CT image, Slice 394 of 677

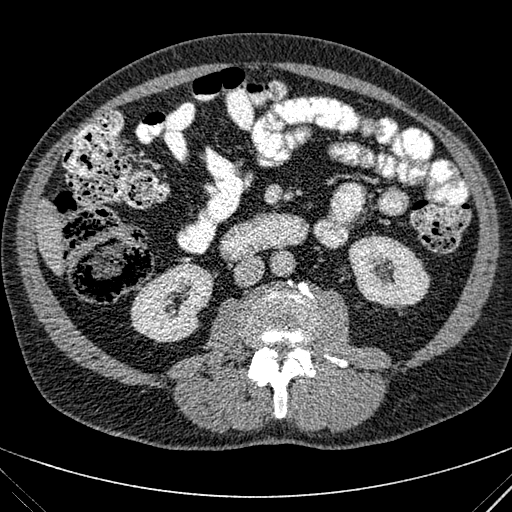
The liver is located at box(36, 200, 62, 270). 2 kidney regions are bounded by box(349, 236, 429, 306); box(131, 263, 212, 341).